Lung. CT image. 512x512. 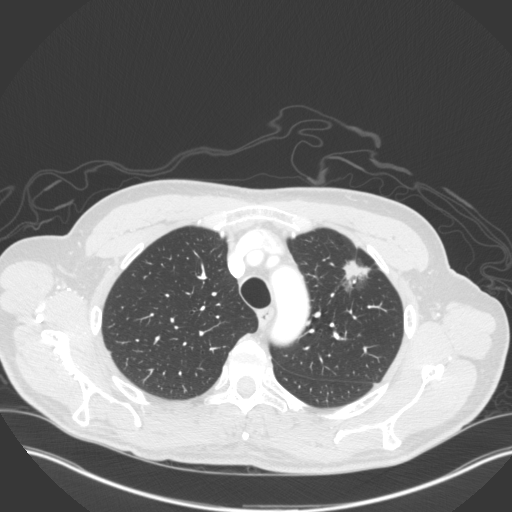
Lung tumor at {"x1": 340, "y1": 257, "x2": 372, "y2": 298}.